FLAIR MRI.
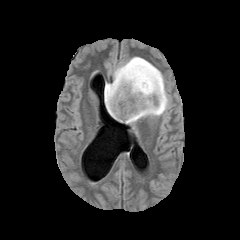
T1-weighted MR image.
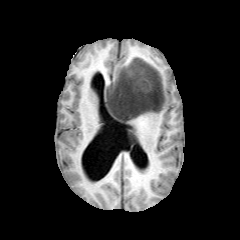
Post-contrast T1-weighted MR image.
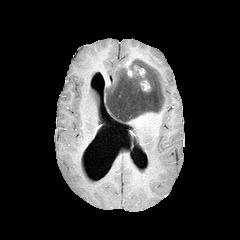
T2-weighted MR.
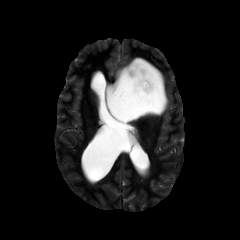
Enhancing tumor at l=140, t=79, r=150, b=91; l=126, t=65, r=145, b=77.
Edema at l=105, t=55, r=170, b=131.
Non-enhancing tumor core at l=104, t=59, r=164, b=123.